Field of view 240 mm wide, 1.00 mm slice spacing
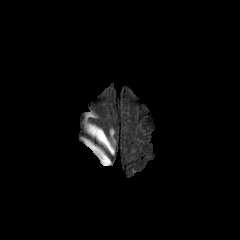
FLAIR MRI.
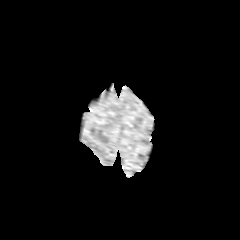
T1-weighted MR image.
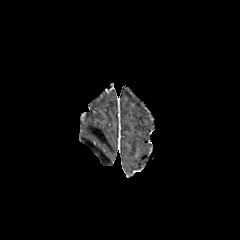
Post-contrast T1-weighted MR image of the same slice.
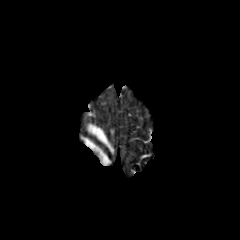
T2-weighted MR image.
{
  "edema": [
    "[82,138,111,165]",
    "[86,124,114,154]"
  ]
}